Field of view 496x496 mm, CT slice, Slice 3/537 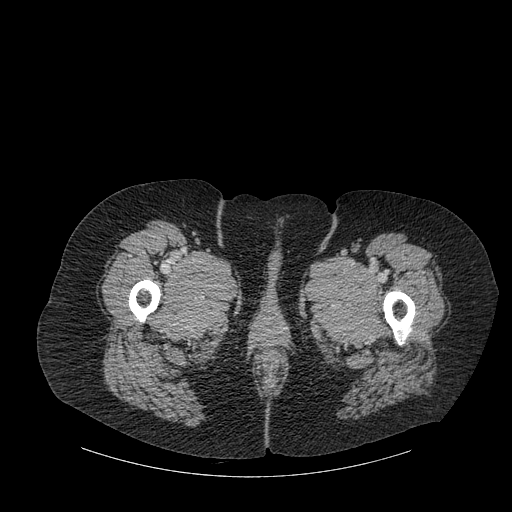

Bone = (383, 291, 414, 344), (129, 280, 160, 321).